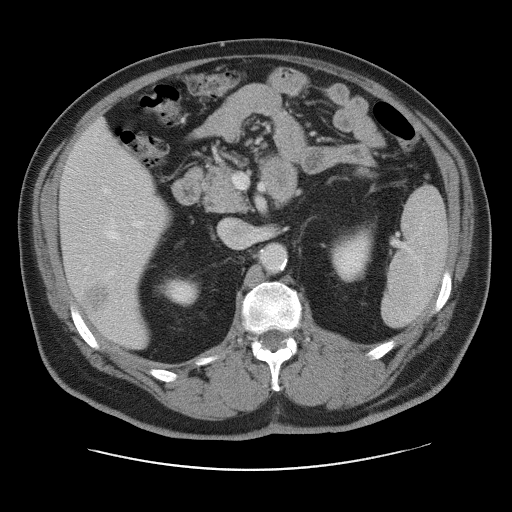
Abdomen | Image size 512x512 | CT slice
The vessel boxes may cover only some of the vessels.
Annotated regions:
• hepatic vessel: <box>260,185,262,188</box>, <box>233,175,245,188</box>, <box>105,225,119,239</box>, <box>132,220,144,227</box>, <box>109,271,111,274</box>, <box>102,187,109,193</box>
• liver tumor: <box>79,281,115,314</box>